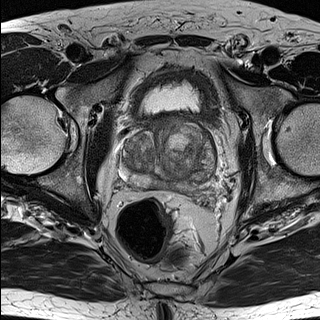
T2-weighted magnetic resonance.
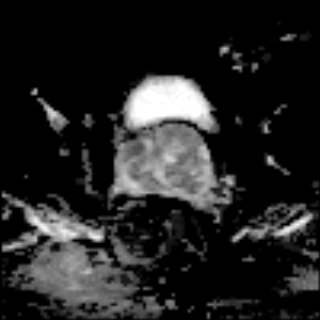
ADC magnetic resonance.
Image size 320x320; Pelvis
The prostate transition zone is at [x1=121, y1=120, x2=209, y2=180]. The prostate peripheral zone lies within [x1=121, y1=141, x2=213, y2=190].